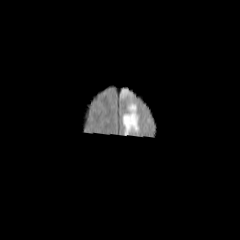
FLAIR MRI.
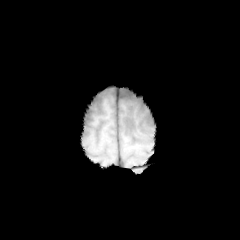
Same slice, T1-weighted MR image.
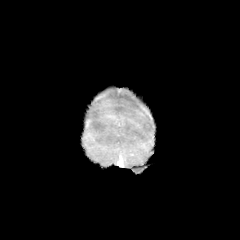
Post-contrast T1-weighted magnetic resonance.
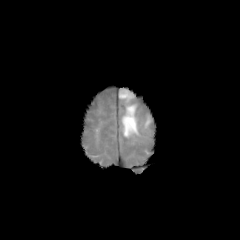
T2-weighted magnetic resonance.
Brain, 240x240
2 edema regions appear at region(118, 88, 134, 100); region(121, 104, 139, 137).